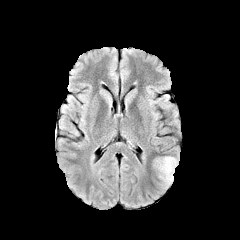
FLAIR MRI.
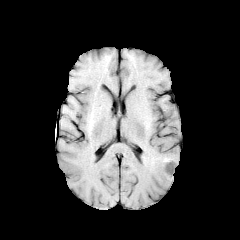
T1-weighted MR.
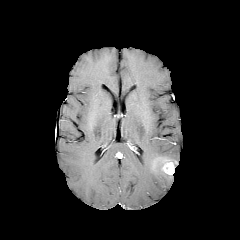
Post-contrast T1-weighted MR.
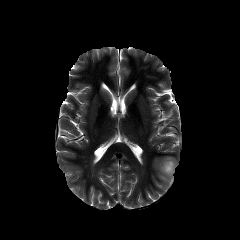
T2-weighted MR image.
Head
enhancing tumor: (x1=162, y1=162, x2=175, y2=175) | edema: (x1=156, y1=156, x2=178, y2=185)